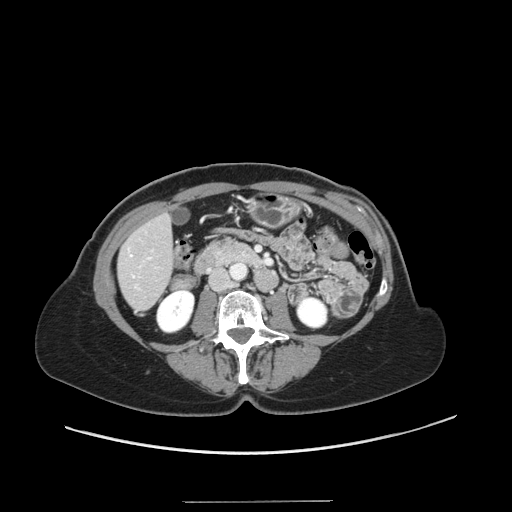 Computed tomography

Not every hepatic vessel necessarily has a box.
The hepatic vessel appears at [130,254,131,255].